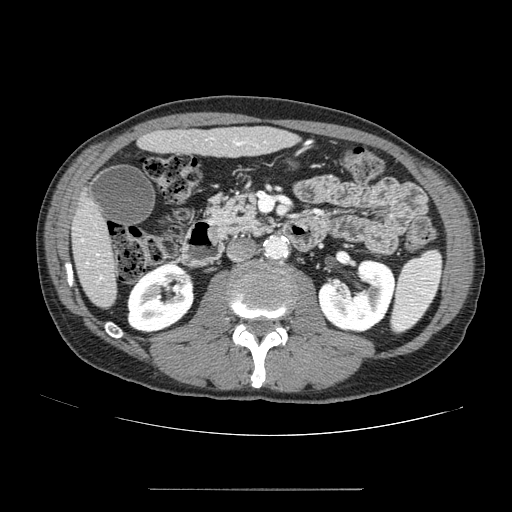

CT image
{"pancreas": ["x1=205, y1=190, x2=273, y2=239"]}